FLAIR magnetic resonance.
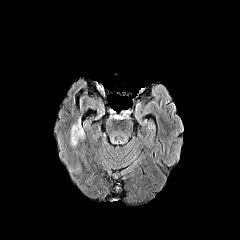
T1-weighted MR.
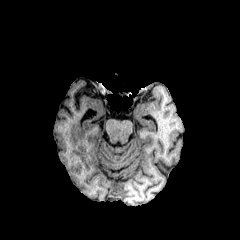
Post-contrast T1-weighted MRI.
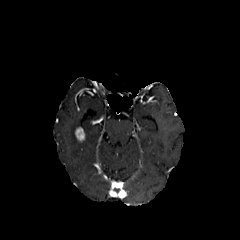
T2-weighted MR image.
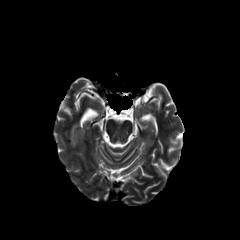
Brain.
<segmentation>
  <enhancing_tumor>bbox=[74, 127, 85, 142]</enhancing_tumor>
  <edema>bbox=[70, 121, 80, 147]</edema>
</segmentation>